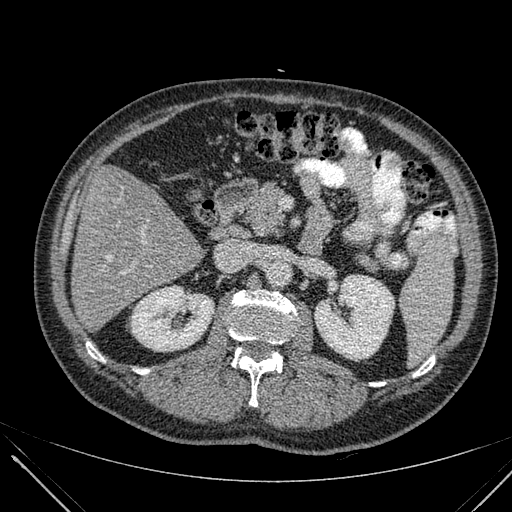 CT image, Abdomen
{"liver": ["(71,165,204,327)"], "kidney": ["(315,275,394,358)", "(132,286,213,351)"]}